FLAIR MR image.
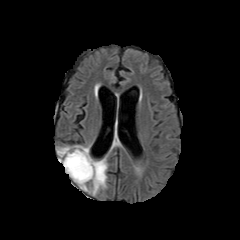
T1-weighted MR.
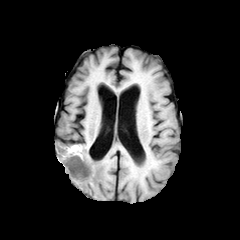
Post-contrast T1-weighted MR.
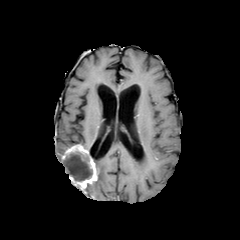
T2-weighted MRI.
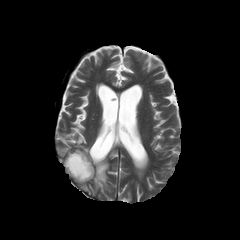
Head.
The non-enhancing tumor core appears at (x1=63, y1=148, x2=92, y2=182). 2 edema regions are bounded by (x1=82, y1=157, x2=108, y2=191), (x1=57, y1=146, x2=71, y2=162). 2 enhancing tumor regions are located at (x1=76, y1=156, x2=97, y2=187), (x1=65, y1=145, x2=88, y2=153).